CT scan slice, Liver
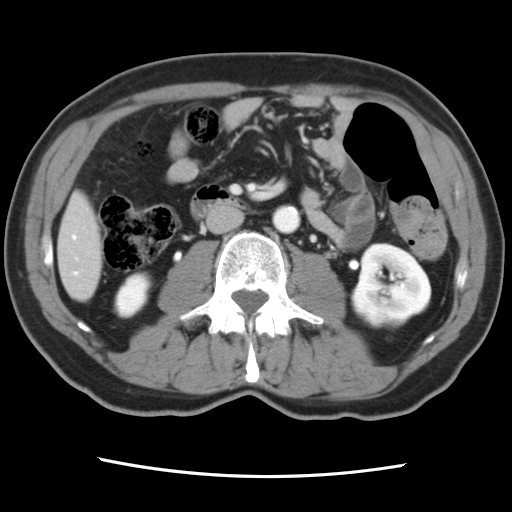
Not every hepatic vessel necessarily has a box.
Hepatic vessel — x1=73 y1=235 x2=75 y2=238, x1=74 y1=272 x2=76 y2=274.